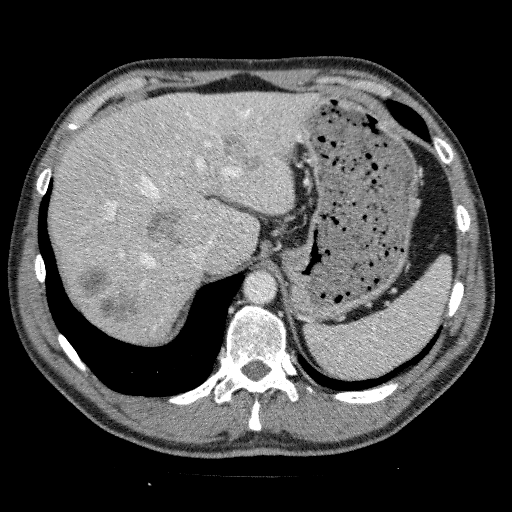 CT slice, Liver, Image size 512x512
Liver — x1=50 y1=91 x2=317 y2=341.
Focal liver lesion — x1=75 y1=264 x2=111 y2=301, x1=141 y1=206 x2=187 y2=252, x1=219 y1=133 x2=263 y2=173, x1=100 y1=284 x2=141 y2=325.